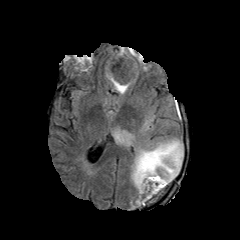
FLAIR MR.
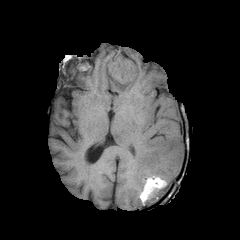
T1-weighted magnetic resonance of the same slice.
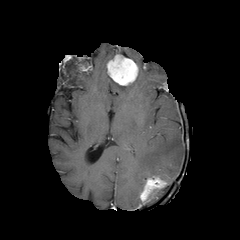
Post-contrast T1-weighted MR of the same slice.
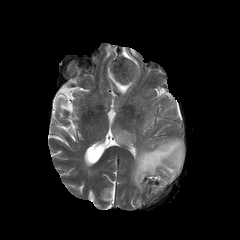
T2-weighted magnetic resonance of the same slice.
Head | 240x240 px
Enhancing tumor = (140, 176, 166, 201), (108, 63, 137, 85).
Edema = (131, 136, 183, 193), (107, 75, 132, 94), (122, 47, 141, 62).
Non-enhancing tumor core = (109, 52, 135, 81).